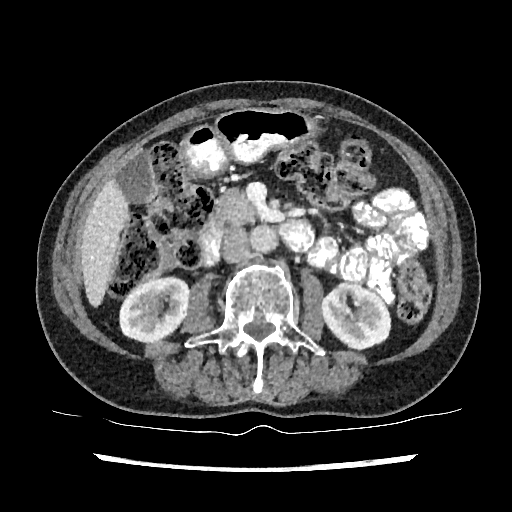 Abdomen. Computed tomography.
Segmented structures:
• liver: 81:181:128:304
• kidney: 322:285:389:348, 120:279:188:343